FLAIR magnetic resonance.
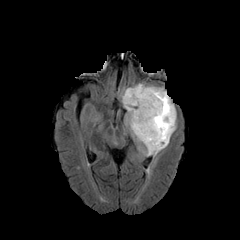
T1-weighted MR.
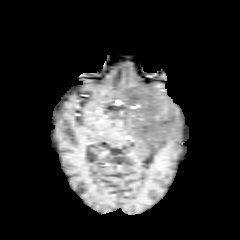
Post-contrast T1-weighted MR.
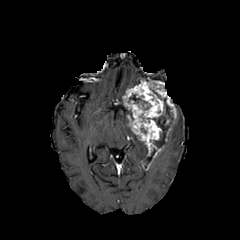
T2-weighted magnetic resonance.
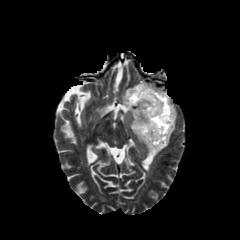
240x240 px
<segmentation>
  <edema>[x1=123, y1=110, x2=148, y2=156], [x1=118, y1=84, x2=137, y2=109], [x1=150, y1=112, x2=177, y2=158]</edema>
  <non-enhancing_tumor_core>[x1=129, y1=94, x2=150, y2=109], [x1=150, y1=88, x2=173, y2=119], [x1=152, y1=115, x2=171, y2=147]</non-enhancing_tumor_core>
  <enhancing_tumor>[x1=123, y1=82, x2=173, y2=155], [x1=154, y1=86, x2=176, y2=118]</enhancing_tumor>
</segmentation>